Brain. Slice 75/155. 240x240 px.
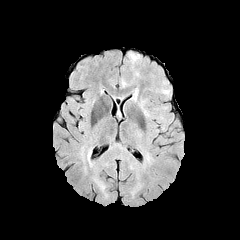
FLAIR MRI.
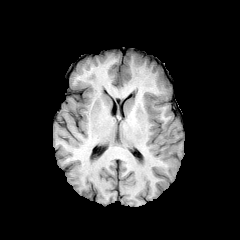
T1-weighted MRI.
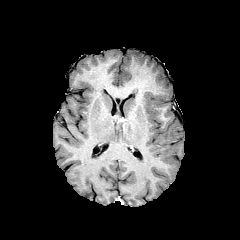
Same slice, post-contrast T1-weighted MR image.
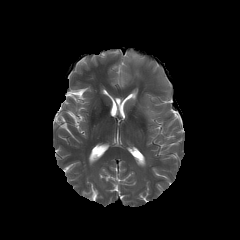
Same slice, T2-weighted MRI.
{"edema": ["bbox=[130, 88, 137, 102]", "bbox=[128, 52, 141, 63]", "bbox=[139, 102, 152, 117]"]}